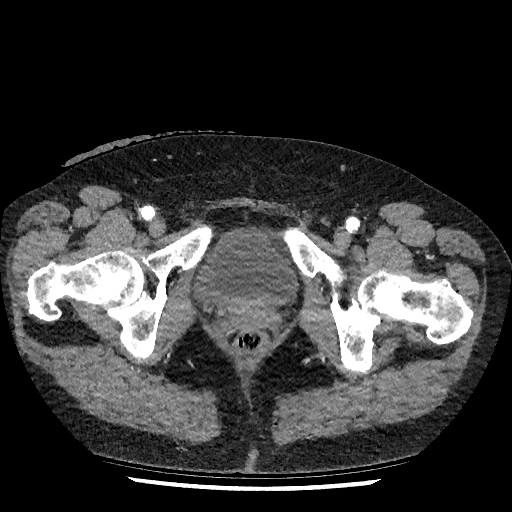 Lower abdomen, CT scan slice
Urinary bladder: rect(197, 227, 296, 313).